FLAIR MR.
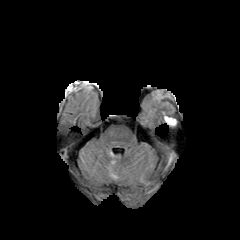
T1-weighted MR.
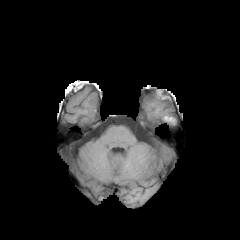
Post-contrast T1-weighted MR.
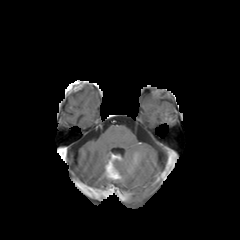
T2-weighted MRI.
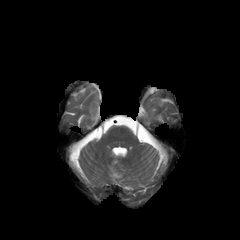
240x240 px
Non-enhancing tumor core: x1=106, y1=155, x2=118, y2=178.